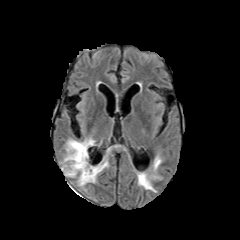
FLAIR MRI.
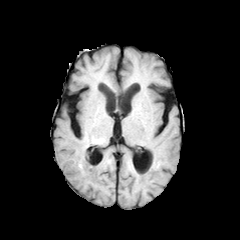
T1-weighted magnetic resonance.
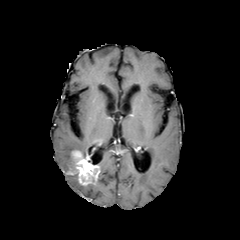
Post-contrast T1-weighted MR image.
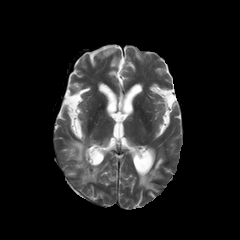
Same slice, T2-weighted MRI.
Head
Findings:
* edema: x1=98, y1=150, x2=110, y2=171; x1=138, y1=157, x2=161, y2=191; x1=62, y1=139, x2=92, y2=174
* enhancing tumor: x1=71, y1=151, x2=99, y2=183